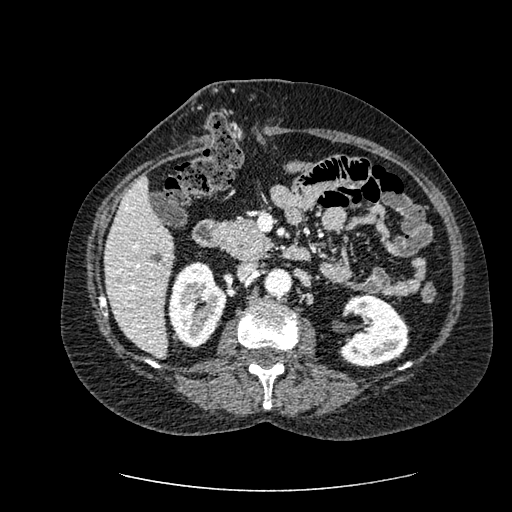
CT
The liver is at (104, 176, 172, 356). 2 kidney regions are located at (169, 263, 225, 346), (341, 295, 407, 365). The hepatic lesion appears at (151, 253, 162, 262).